FLAIR MR image.
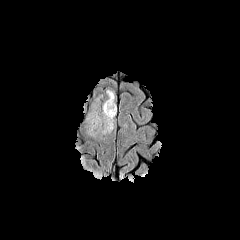
T1-weighted magnetic resonance.
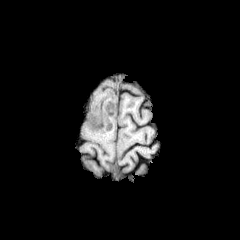
Post-contrast T1-weighted MRI.
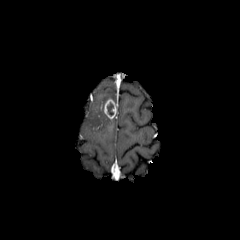
T2-weighted MR.
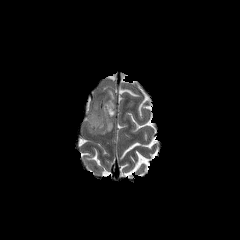
Brain
- edema: l=95, t=110, r=109, b=121
- enhancing tumor: l=103, t=99, r=116, b=118
- non-enhancing tumor core: l=106, t=102, r=113, b=115